Slice 132 of 155, Head
FLAIR MR.
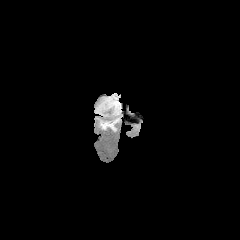
T1-weighted MR.
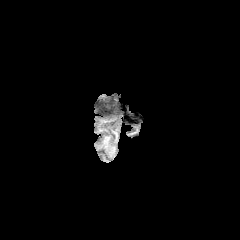
Post-contrast T1-weighted MR.
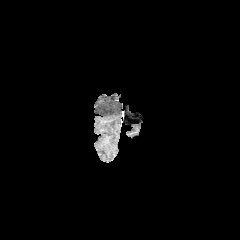
T2-weighted MR image.
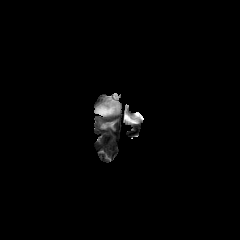
<segmentation>
  <non-enhancing_tumor_core>104:106:113:115, 102:120:115:128</non-enhancing_tumor_core>
  <edema>97:118:106:129, 96:96:121:122</edema>
</segmentation>